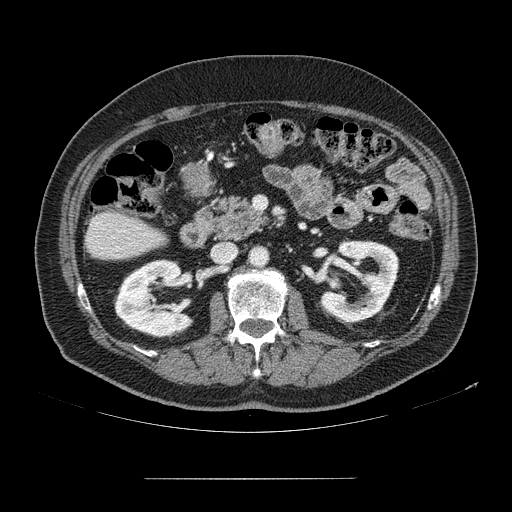

CT slice, Abdomen
{"pancreas": ["left=214, top=195, right=268, bottom=241"]}